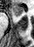
MRI; Medial temporal lobe

Annotated regions:
• anterior hippocampus: left=12, top=6, right=24, bottom=16